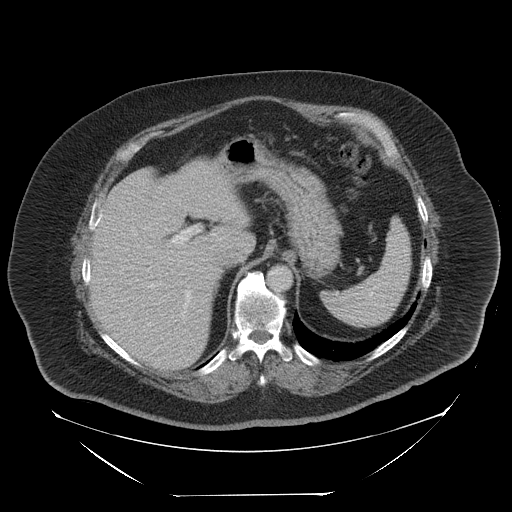 CT slice

* spleen: 322:221:410:325